Field of view 240x240 mm
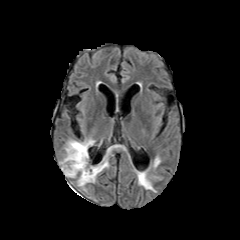
FLAIR magnetic resonance.
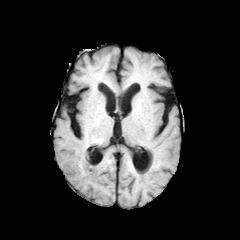
Same slice, T1-weighted MRI.
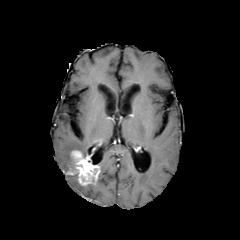
Same slice, post-contrast T1-weighted MR.
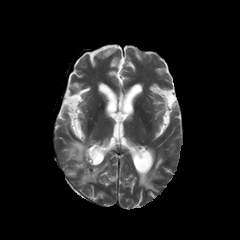
T2-weighted MR.
Enhancing tumor: (71,150,99,184).
Edema: (98,147,111,171), (62,140,92,171), (137,157,160,191).